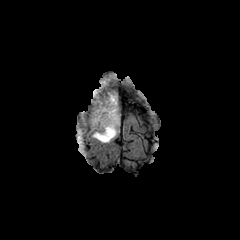
FLAIR MR image.
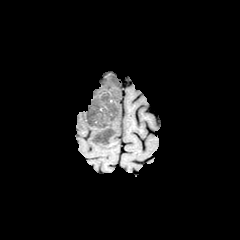
T1-weighted MR image.
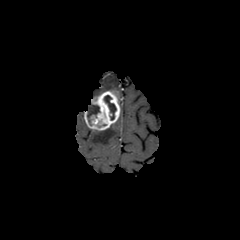
Post-contrast T1-weighted MR image of the same slice.
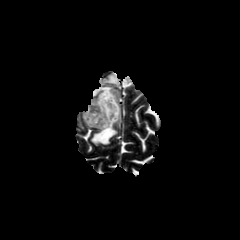
T2-weighted MRI of the same slice.
Head
2 edema regions are bounded by x1=104, y1=76, x2=115, y2=90; x1=91, y1=125, x2=117, y2=144. 2 non-enhancing tumor core regions are located at x1=104, y1=95, x2=115, y2=119; x1=87, y1=103, x2=99, y2=116. The enhancing tumor lies within x1=84, y1=90, x2=120, y2=130.